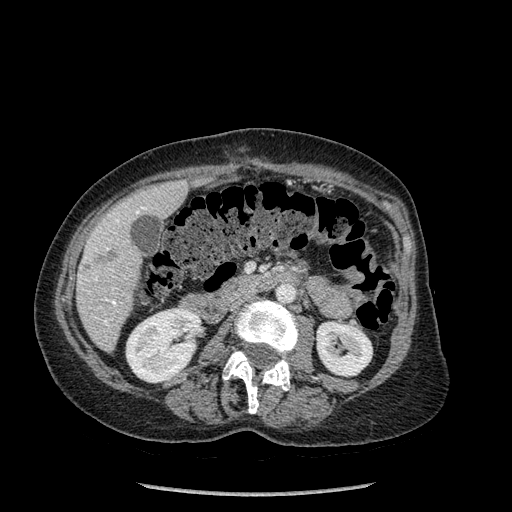
CT scan slice

Bone at bbox=[222, 351, 258, 413]; bbox=[234, 300, 298, 390].
Liver at bbox=[76, 180, 192, 351].
Hepatic lesion at bbox=[98, 250, 116, 261].
Kidney at bbox=[317, 322, 372, 376]; bbox=[126, 308, 200, 382].